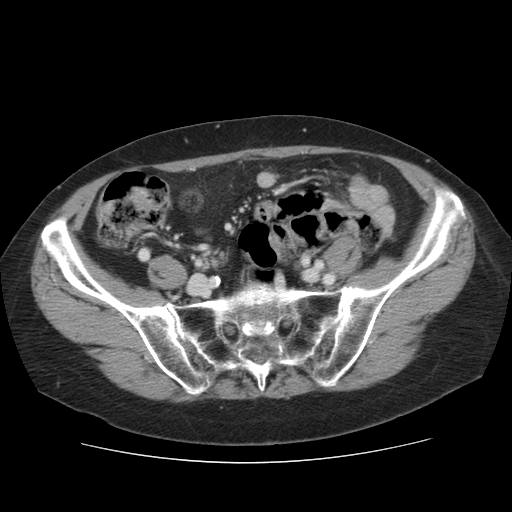
Computed tomography
{
  "bone": [
    "(x1=41, y1=184, x2=466, y2=394)"
  ]
}